Brain. Slice 289/299. 512x512 px. CT image.
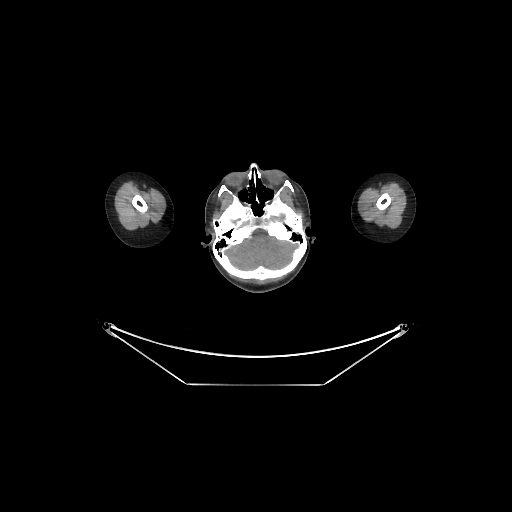

Annotated regions:
* brain: 225, 227, 295, 269